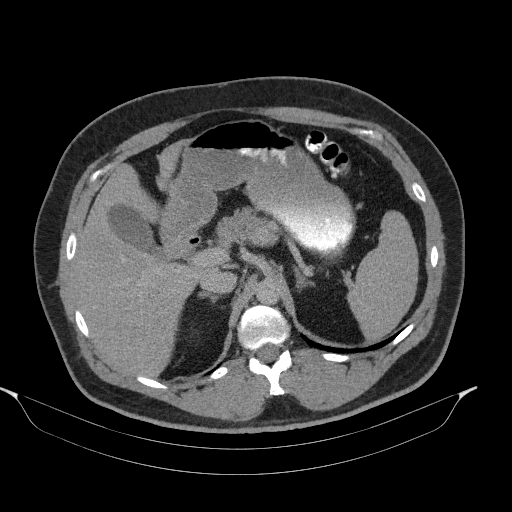
CT; 512x512 px

Pancreas at 215,207,277,244.